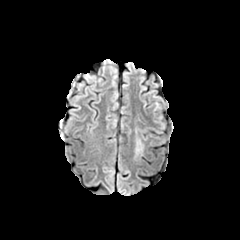
FLAIR magnetic resonance.
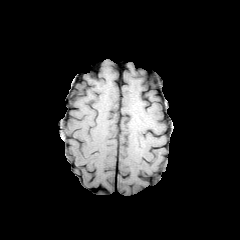
T1-weighted MR.
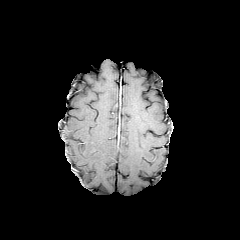
Same slice, post-contrast T1-weighted magnetic resonance.
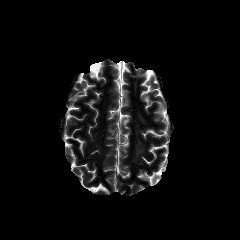
T2-weighted MR image.
<segmentation>
  <edema>rect(135, 139, 143, 155)</edema>
</segmentation>